FLAIR MR.
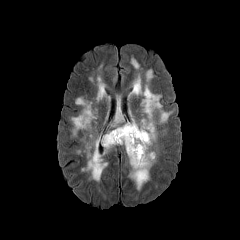
T1-weighted magnetic resonance.
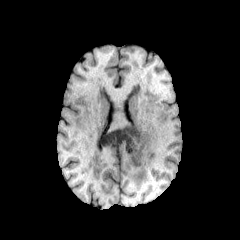
Post-contrast T1-weighted MR image.
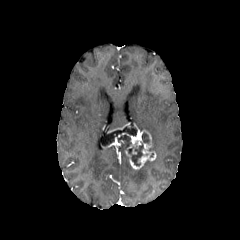
T2-weighted MR.
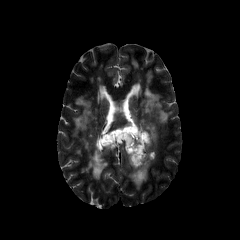
Head
Non-enhancing tumor core = <bbox>100, 125, 137, 147</bbox>, <bbox>128, 144, 143, 166</bbox>, <bbox>140, 132, 149, 143</bbox>.
Edema = <bbox>132, 73, 172, 141</bbox>, <bbox>130, 58, 139, 69</bbox>, <bbox>71, 98, 96, 137</bbox>, <bbox>145, 70, 153, 83</bbox>, <bbox>81, 136, 113, 182</bbox>, <bbox>113, 111, 124, 124</bbox>, <bbox>96, 76, 105, 102</bbox>, <bbox>128, 159, 155, 190</bbox>.
Enhancing tumor = <bbox>103, 137, 118, 147</bbox>, <bbox>126, 123, 156, 169</bbox>.